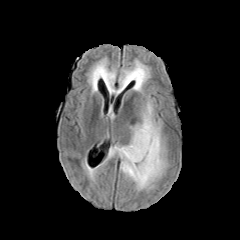
FLAIR MR image.
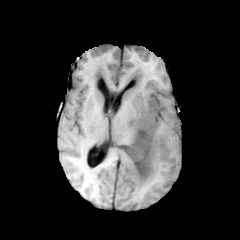
T1-weighted MRI.
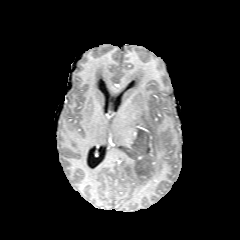
Same slice, post-contrast T1-weighted MR.
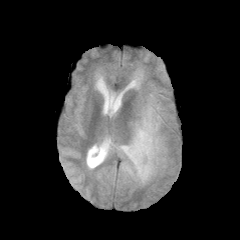
T2-weighted MRI of the same slice.
240x240 px; Brain
Non-enhancing tumor core: bbox=[122, 106, 155, 184].
Edema: bbox=[125, 126, 134, 145]; bbox=[108, 95, 167, 189]; bbox=[91, 66, 111, 87]; bbox=[110, 60, 149, 95]; bbox=[132, 136, 147, 150].